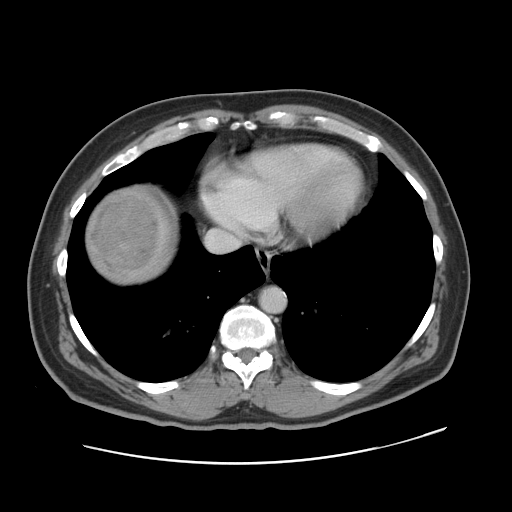 Computed tomography
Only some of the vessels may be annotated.
Liver tumor at <box>88,195,160,278</box>.
Hepatic vessel at <box>209,248,223,251</box>.